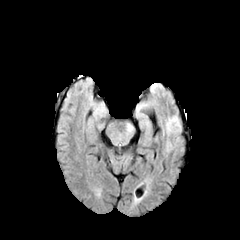
FLAIR MRI.
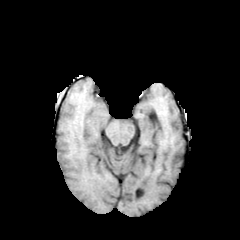
Same slice, T1-weighted MR image.
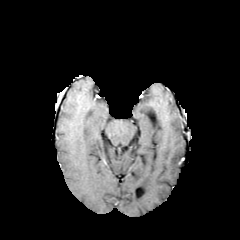
Same slice, post-contrast T1-weighted magnetic resonance.
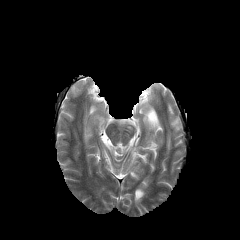
T2-weighted magnetic resonance of the same slice.
Head
Annotated regions:
• edema: (left=166, top=118, right=177, bottom=135), (left=166, top=140, right=171, bottom=151)